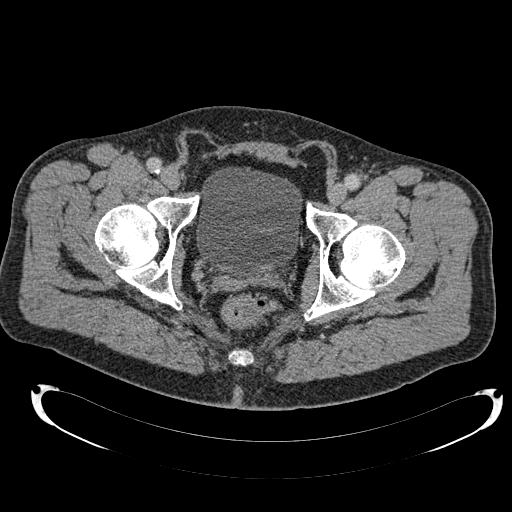
CT
urinary bladder: box=[196, 167, 302, 276]